Image width 328 mm. Computed tomography. 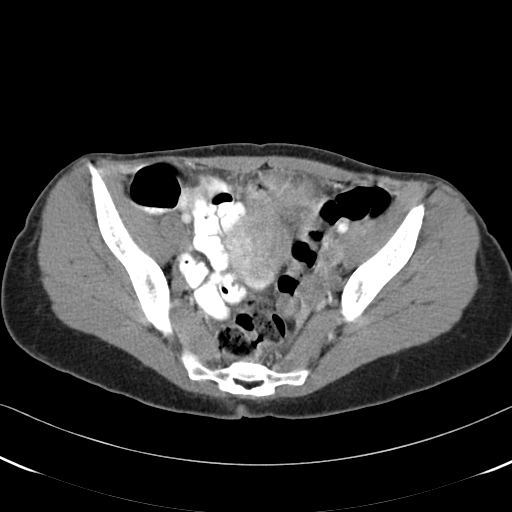

Annotated regions:
- colon tumor: box(248, 173, 314, 207)